CT scan slice, Slice index 142, Image size 512x512
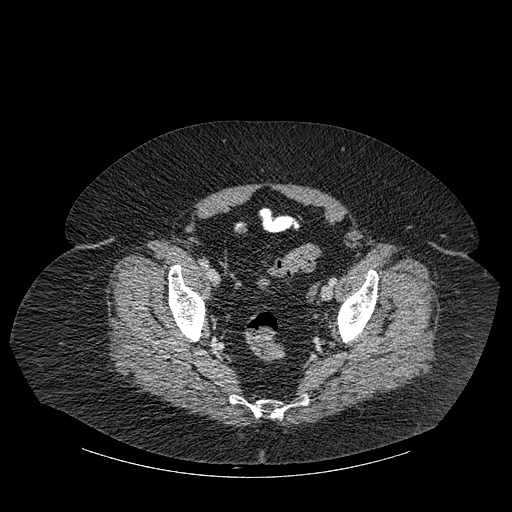
bone: (168,265,205,341), (229,395,308,417), (338,270,378,342)